Slice index 50. Field of view 388 mm wide, 2.50 mm slice spacing. Computed tomography.
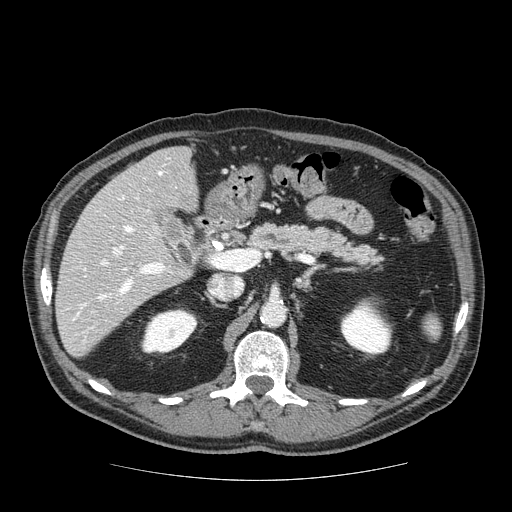 The pancreas is at region(246, 222, 384, 266).